512x512 px, Slice index 11, Computed tomography 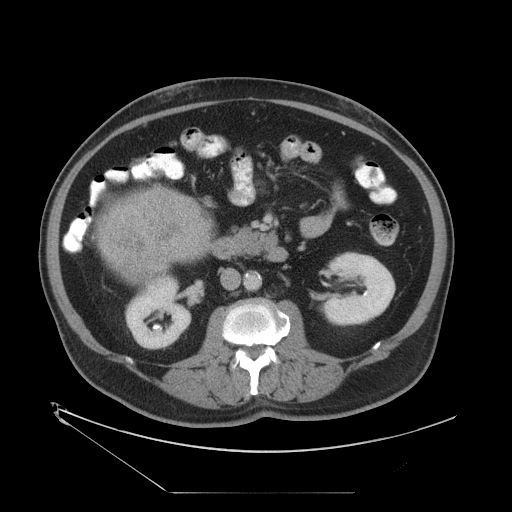

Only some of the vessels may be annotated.
Findings:
• liver tumor: [100, 192, 209, 264]